240x240; Slice 84 of 155
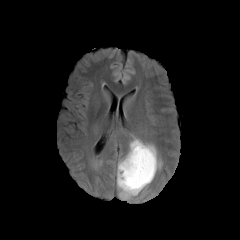
FLAIR MR image.
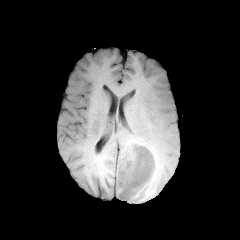
T1-weighted MR image of the same slice.
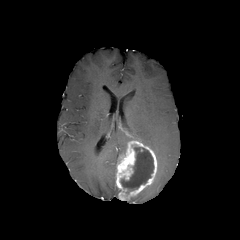
Same slice, post-contrast T1-weighted MR.
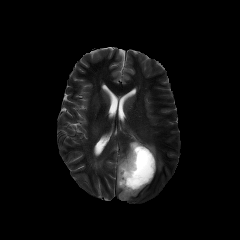
Same slice, T2-weighted MR image.
Findings:
• edema: (x1=127, y1=134, x2=163, y2=170)
• non-enhancing tumor core: (x1=121, y1=147, x2=153, y2=188)
• enhancing tumor: (x1=116, y1=141, x2=156, y2=200)